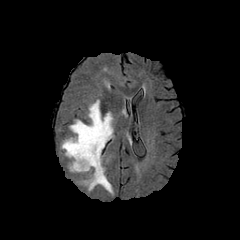
FLAIR MR image.
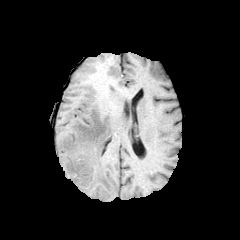
T1-weighted MR image.
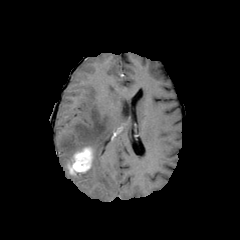
Post-contrast T1-weighted magnetic resonance.
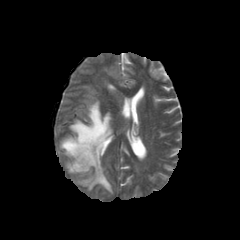
T2-weighted MR.
Head.
The edema appears at box=[60, 100, 113, 193]. The enhancing tumor lies within box=[67, 147, 93, 176].